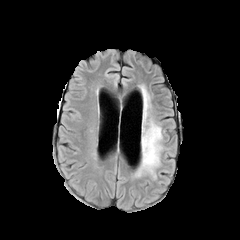
FLAIR MR.
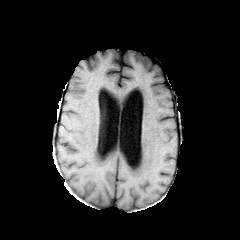
T1-weighted magnetic resonance.
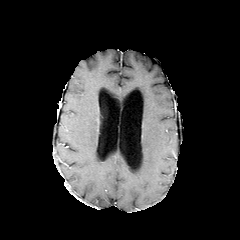
Post-contrast T1-weighted MR image.
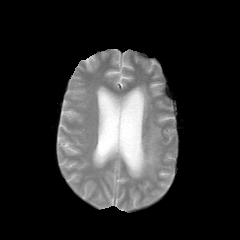
T2-weighted MRI.
Image size 240x240.
* edema: (left=134, top=85, right=163, bottom=178)